Slice 41/50; Liver; CT scan slice
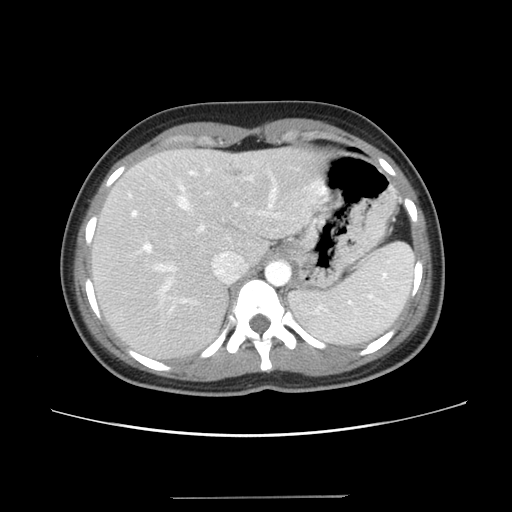 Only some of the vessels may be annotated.
13 hepatic vessel regions are located at [156, 265, 176, 270], [190, 171, 195, 174], [269, 204, 272, 207], [271, 189, 275, 201], [259, 212, 268, 214], [234, 203, 237, 206], [139, 244, 151, 251], [161, 279, 172, 294], [215, 258, 216, 260], [129, 195, 131, 196], [199, 226, 204, 231], [132, 211, 136, 215], [178, 197, 188, 208]. The liver tumor is at [224, 166, 243, 178].